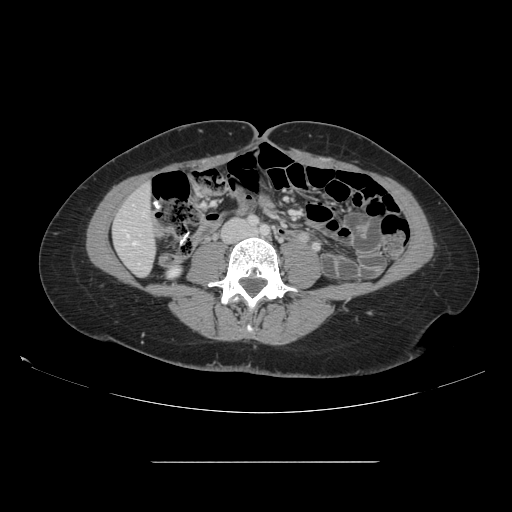 Liver | CT scan slice | Image size 512x512
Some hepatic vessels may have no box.
Hepatic vessel = (left=127, top=234, right=128, bottom=236), (left=143, top=213, right=144, bottom=215), (left=133, top=242, right=138, bottom=245), (left=123, top=229, right=126, bottom=231).